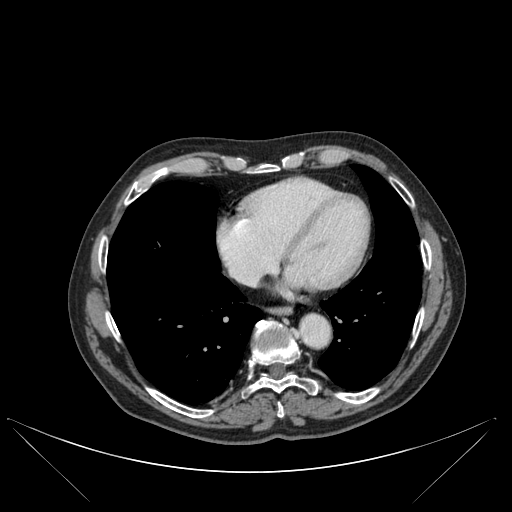

CT scan slice.
2 lung regions appear at rect(318, 164, 421, 389); rect(107, 181, 262, 404). 12 bone regions are bounded by rect(336, 388, 378, 403); rect(247, 320, 299, 377); rect(98, 236, 107, 270); rect(277, 403, 283, 416); rect(146, 388, 213, 417); rect(105, 313, 119, 339); rect(243, 372, 319, 398); rect(413, 309, 424, 338); rect(399, 185, 413, 205); rect(256, 165, 278, 172); rect(421, 240, 431, 268); rect(125, 171, 161, 204).